FLAIR MR image.
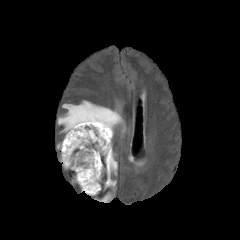
T1-weighted MRI.
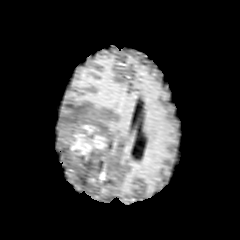
Post-contrast T1-weighted MR image.
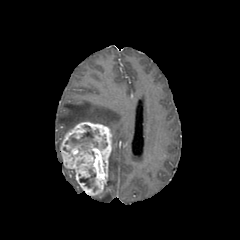
T2-weighted MR.
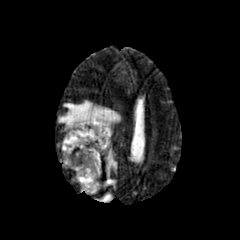
240x240 px; Brain
Edema = {"x1": 105, "y1": 152, "x2": 117, "y2": 188}, {"x1": 96, "y1": 193, "x2": 112, "y2": 202}, {"x1": 58, "y1": 101, "x2": 122, "y2": 134}.
Enhancing tumor = {"x1": 59, "y1": 121, "x2": 113, "y2": 195}.
Non-enhancing tumor core = {"x1": 80, "y1": 169, "x2": 95, "y2": 192}, {"x1": 70, "y1": 126, "x2": 98, "y2": 146}.